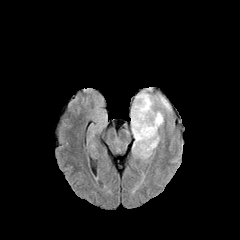
FLAIR MR.
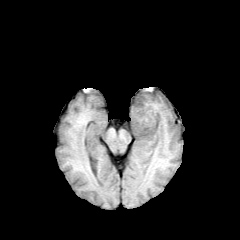
T1-weighted MRI of the same slice.
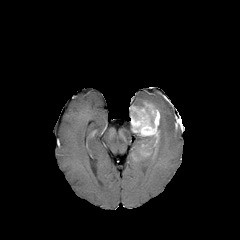
Post-contrast T1-weighted magnetic resonance.
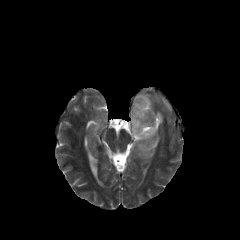
T2-weighted MR.
edema:
  - x1=133, y1=88, x2=171, y2=128
  - x1=132, y1=133, x2=160, y2=161
non-enhancing_tumor_core:
  - x1=138, y1=145, x2=154, y2=155
  - x1=133, y1=100, x2=152, y2=112
enhancing_tumor:
  - x1=130, y1=103, x2=159, y2=136